MR image; Slice 19/36 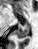 {
  "posterior_hippocampus": [
    "[13, 23, 28, 39]"
  ]
}